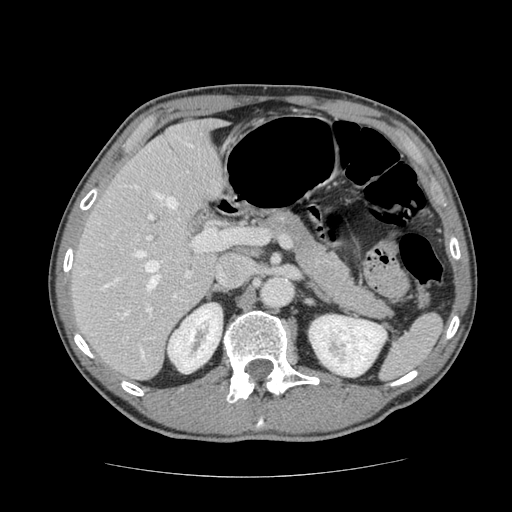
CT scan slice
pancreas:
  - [261, 210, 397, 322]